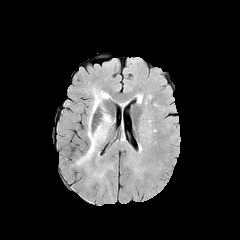
FLAIR MR image.
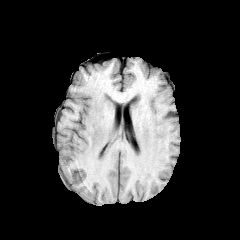
T1-weighted magnetic resonance.
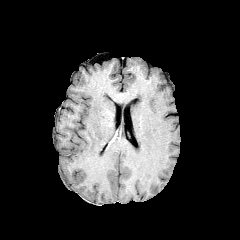
Post-contrast T1-weighted MRI.
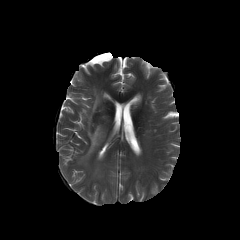
T2-weighted magnetic resonance.
The edema is bounded by (76, 88, 110, 164).